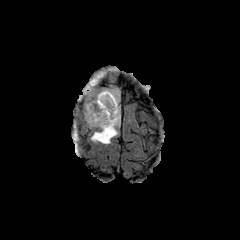
FLAIR MR image.
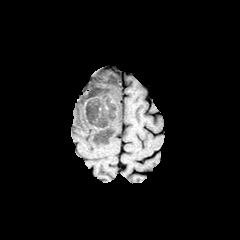
T1-weighted MRI.
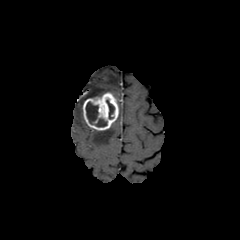
Post-contrast T1-weighted MRI.
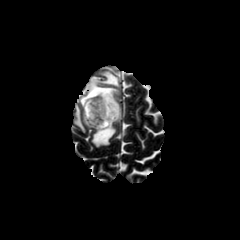
T2-weighted MR image.
240x240 px
3 edema regions are bounded by box(75, 108, 84, 131); box(91, 106, 120, 146); box(84, 71, 118, 97). The enhancing tumor appears at box(83, 92, 118, 130). 3 non-enhancing tumor core regions are located at box(106, 100, 114, 118); box(96, 119, 106, 126); box(86, 102, 98, 124).